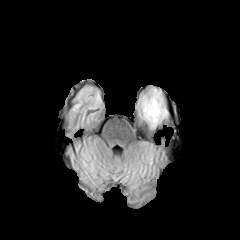
FLAIR MRI.
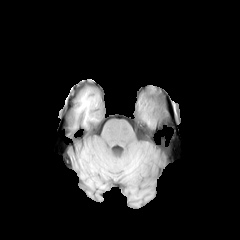
Same slice, T1-weighted MR.
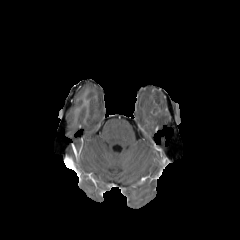
Post-contrast T1-weighted MRI of the same slice.
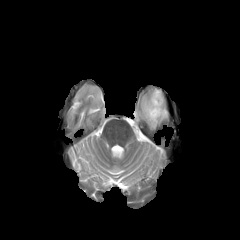
Same slice, T2-weighted magnetic resonance.
The edema is at 137,87,168,129. The non-enhancing tumor core lies within 150,89,167,117.